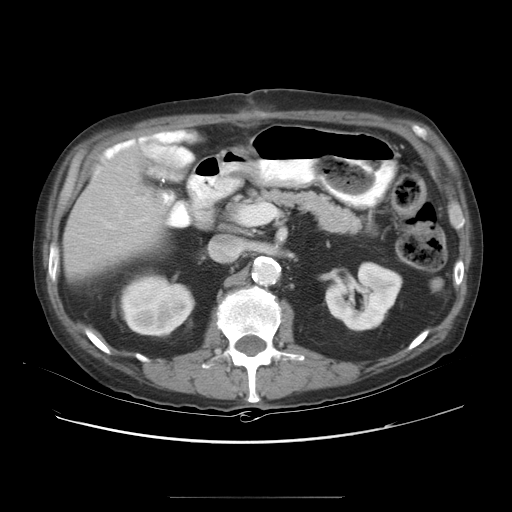 Image size 512x512 | CT slice | Liver
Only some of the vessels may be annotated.
The hepatic vessel appears at bbox(238, 204, 259, 225).